Brain. Field of view 240x240 mm.
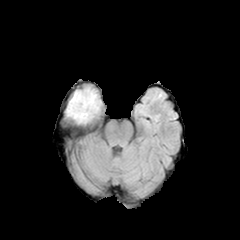
FLAIR MR.
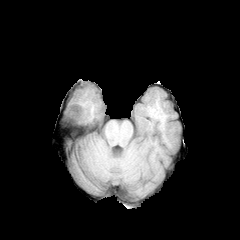
T1-weighted magnetic resonance of the same slice.
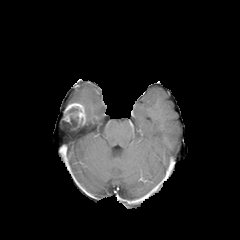
Post-contrast T1-weighted MRI.
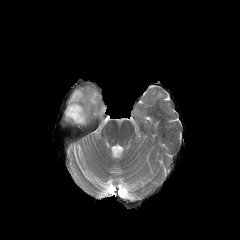
Same slice, T2-weighted MRI.
Edema at 68 87 101 123.
Enhancing tumor at 63 103 85 124.